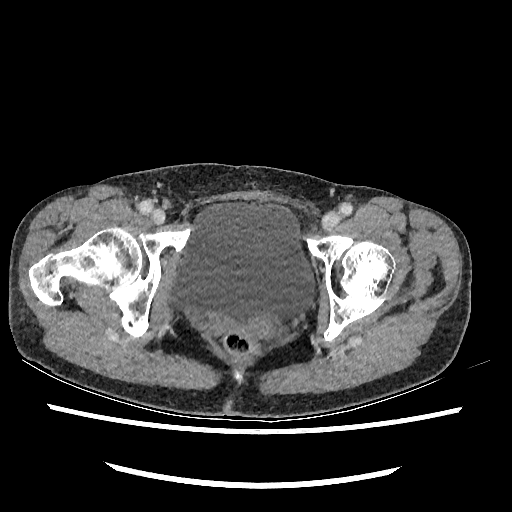

Computed tomography. Pelvis.

Segmented structures:
* urinary bladder: (167, 199, 314, 330)